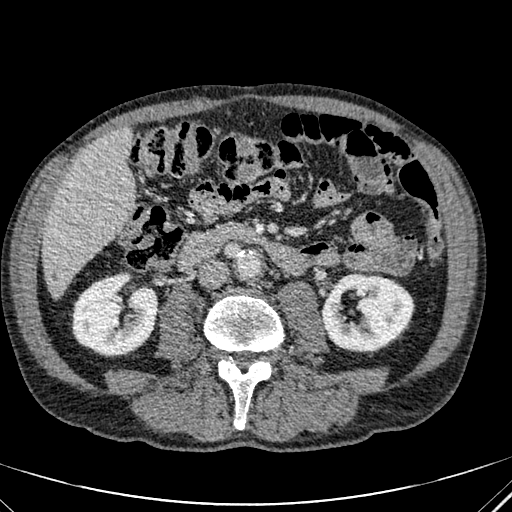

CT image
2 kidney regions are bounded by bbox=[323, 275, 412, 350]; bbox=[73, 275, 156, 354]. The liver lies within bbox=[42, 129, 134, 297].